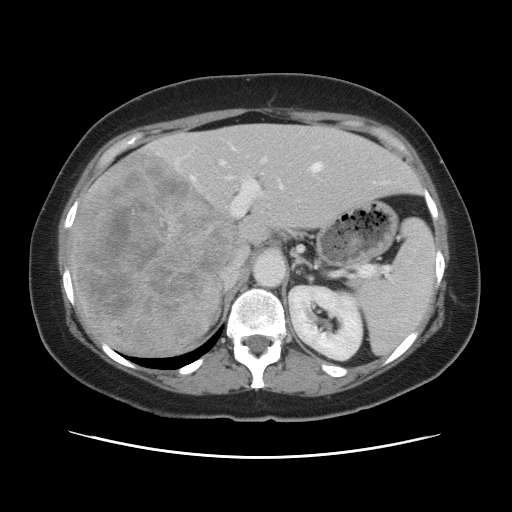 Liver, CT
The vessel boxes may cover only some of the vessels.
Annotated regions:
- hepatic vessel: 374:182:379:184, 312:163:321:171, 299:247:301:251, 228:142:234:149, 228:178:264:216, 221:161:225:164, 314:147:315:148, 227:177:233:179, 384:181:389:183, 278:180:282:188, 192:176:194:178, 222:250:245:288, 261:159:265:162
- liver tumor: 73:149:240:354